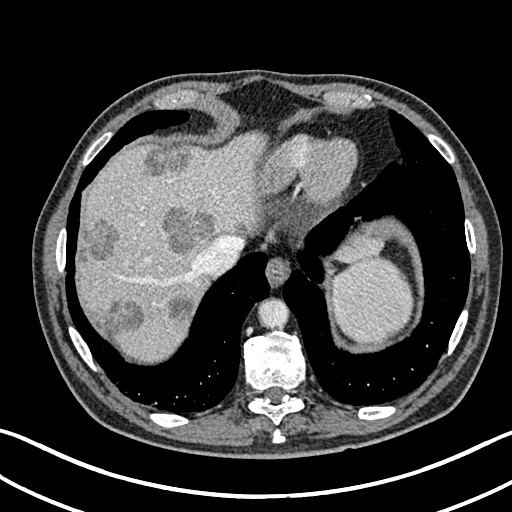

Liver. CT slice.
{"liver": ["(left=77, top=132, right=262, bottom=361)", "(left=338, top=236, right=381, bottom=262)"], "liver_lesion": ["(left=169, top=296, right=192, bottom=324)", "(left=164, top=208, right=214, bottom=253)", "(left=237, top=224, right=245, bottom=231)", "(left=104, top=302, right=144, bottom=331)", "(left=144, top=149, right=190, bottom=174)", "(left=80, top=219, right=117, bottom=261)"]}